512x512 px; Field of view 445x445 mm; CT scan slice 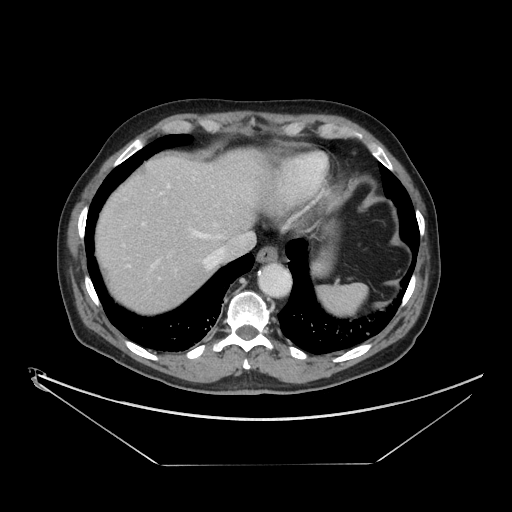

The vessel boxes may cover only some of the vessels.
Hepatic vessel: (left=142, top=222, right=144, bottom=225), (left=151, top=262, right=156, bottom=267), (left=213, top=224, right=215, bottom=225), (left=191, top=230, right=207, bottom=236), (left=203, top=248, right=223, bottom=267), (left=126, top=265, right=129, bottom=266), (left=167, top=184, right=169, bottom=187), (left=216, top=235, right=218, bottom=236).